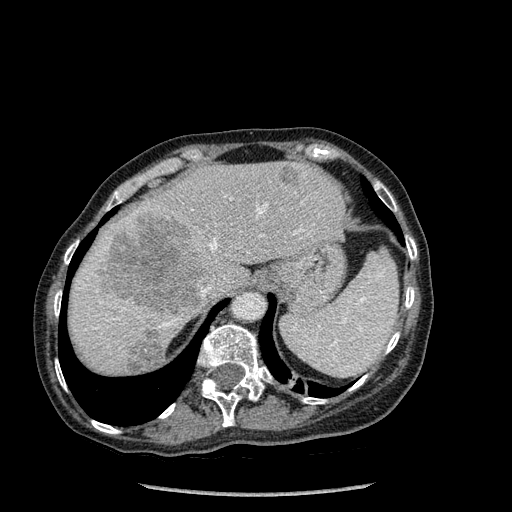

CT image
13 bone regions are located at {"x1": 374, "y1": 181, "x2": 397, "y2": 211}, {"x1": 405, "y1": 235, "x2": 416, "y2": 259}, {"x1": 159, "y1": 403, "x2": 175, "y2": 418}, {"x1": 385, "y1": 332, "x2": 399, "y2": 353}, {"x1": 302, "y1": 397, "x2": 326, "y2": 404}, {"x1": 197, "y1": 324, "x2": 272, "y2": 426}, {"x1": 106, "y1": 189, "x2": 125, "y2": 210}, {"x1": 405, "y1": 287, "x2": 414, "y2": 308}, {"x1": 350, "y1": 374, "x2": 367, "y2": 391}, {"x1": 55, "y1": 359, "x2": 66, "y2": 390}, {"x1": 91, "y1": 420, "x2": 120, "y2": 434}, {"x1": 64, "y1": 240, "x2": 78, "y2": 264}, {"x1": 54, "y1": 290, "x2": 61, "y2": 316}. 3 hepatic lesion regions are bounded by {"x1": 126, "y1": 326, "x2": 163, "y2": 372}, {"x1": 97, "y1": 213, "x2": 207, "y2": 313}, {"x1": 279, "y1": 166, "x2": 297, "y2": 185}. The liver is located at {"x1": 68, "y1": 161, "x2": 344, "y2": 376}. 4 lung regions are located at {"x1": 361, "y1": 179, "x2": 401, "y2": 241}, {"x1": 259, "y1": 295, "x2": 341, "y2": 397}, {"x1": 343, "y1": 384, "x2": 351, "y2": 390}, {"x1": 58, "y1": 231, "x2": 224, "y2": 425}.